Hippocampus; MR
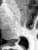 The posterior hippocampus is at (15, 38, 19, 41).